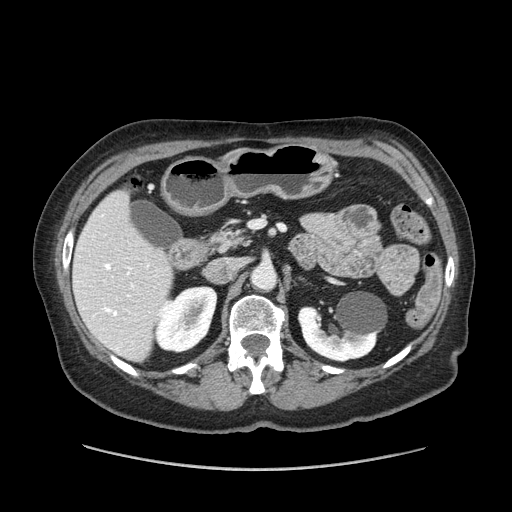

512x512 px; CT; Abdomen
Pancreas — (left=210, top=231, right=250, bottom=252).